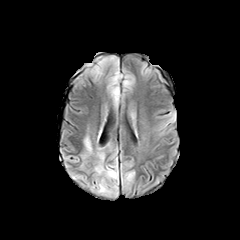
FLAIR magnetic resonance.
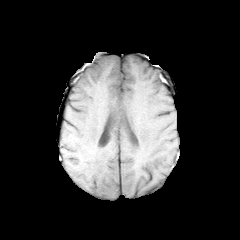
T1-weighted MR of the same slice.
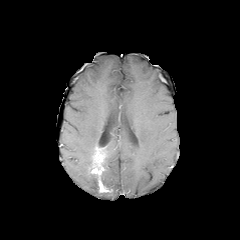
Same slice, post-contrast T1-weighted magnetic resonance.
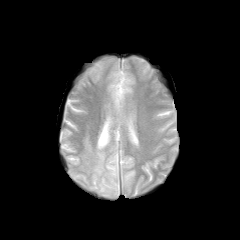
T2-weighted magnetic resonance of the same slice.
<segmentation>
  <non-enhancing_tumor_core>(93, 148, 104, 172)</non-enhancing_tumor_core>
  <edema>(72, 170, 98, 192), (100, 149, 118, 196), (84, 137, 92, 153)</edema>
  <enhancing_tumor>(98, 180, 109, 192)</enhancing_tumor>
</segmentation>